CT slice 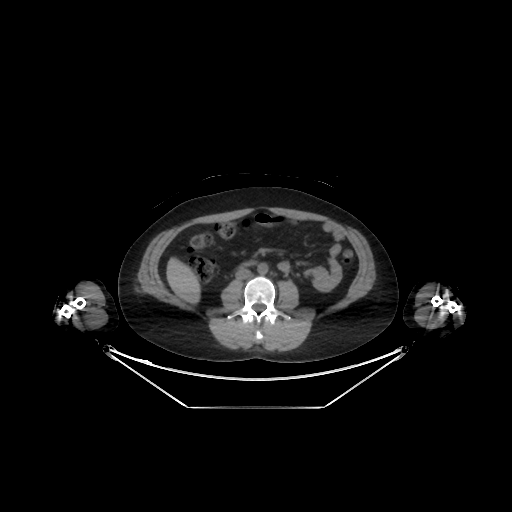
{"liver": ["x1=166 y1=258 x2=199 y2=303"]}